512x512, Slice 35/83, Computed tomography 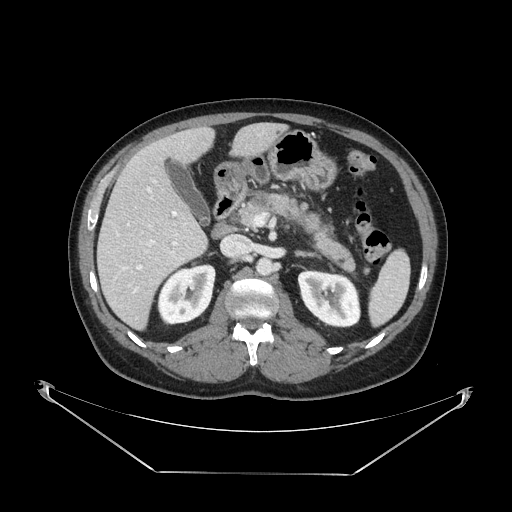 Pancreas: (241,192,356,271).
Pancreatic tumor: (254,193,269,209).